Image size 512x512 | Computed tomography | Head | Slice 298 of 299 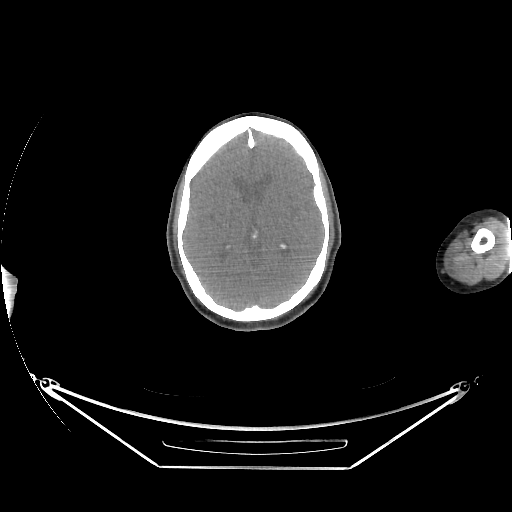

The brain is at 183,130,322,309.